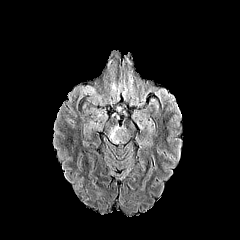
FLAIR MR.
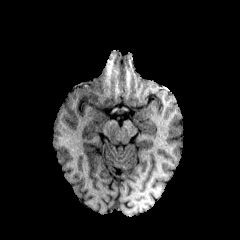
T1-weighted MR.
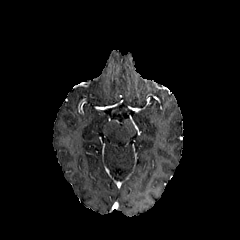
Post-contrast T1-weighted MR.
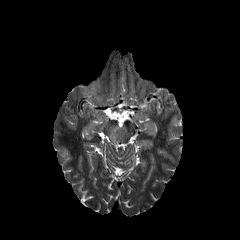
T2-weighted MR image.
Edema: bounding box box(81, 86, 101, 104).